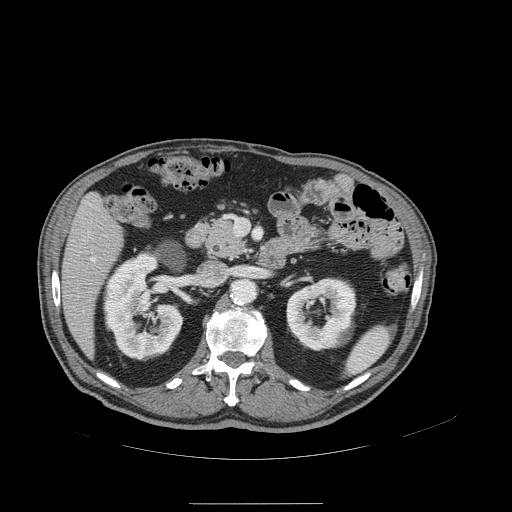 Computed tomography
<segmentation>
  <pancreas>[x1=202, y1=216, x2=250, y2=262]</pancreas>
</segmentation>